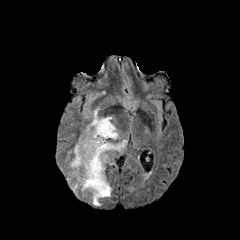
FLAIR MR image.
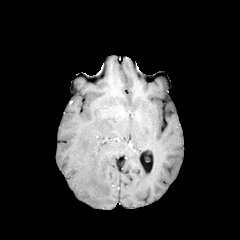
T1-weighted MRI of the same slice.
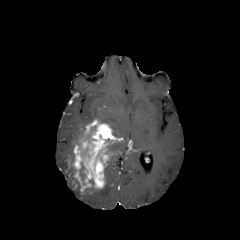
Post-contrast T1-weighted MRI.
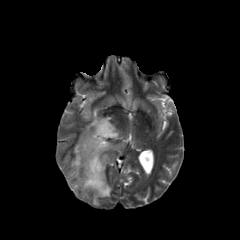
Same slice, T2-weighted MR image.
Brain
{"enhancing_tumor": ["bbox=[73, 119, 119, 191]"], "non-enhancing_tumor_core": ["bbox=[79, 163, 85, 184]"], "edema": ["bbox=[70, 180, 79, 195]", "bbox=[85, 107, 119, 137]", "bbox=[66, 164, 74, 183]", "bbox=[110, 139, 127, 152]", "bbox=[81, 168, 112, 205]"]}